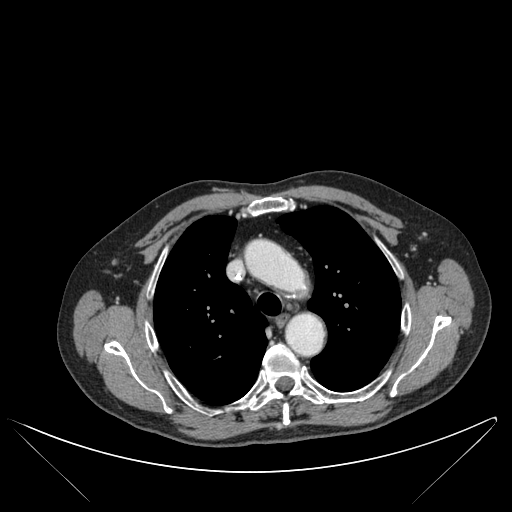

CT slice; 512x512

<segmentation>
  <bone>(x1=248, y1=197, x2=294, y2=215), (x1=145, y1=322, x2=157, y2=351), (x1=401, y1=304, x2=411, y2=333), (x1=235, y1=344, x2=390, y2=424), (x1=390, y1=315, x2=451, y2=396), (x1=386, y1=250, x2=396, y2=270), (x1=104, y1=341, x2=171, y2=412), (x1=149, y1=250, x2=165, y2=293), (x1=165, y1=372, x2=196, y2=406)</bone>
  <lung>(x1=277, y1=206, x2=400, y2=391), (x1=154, y1=216, x2=280, y2=404)</lung>
</segmentation>